CT slice 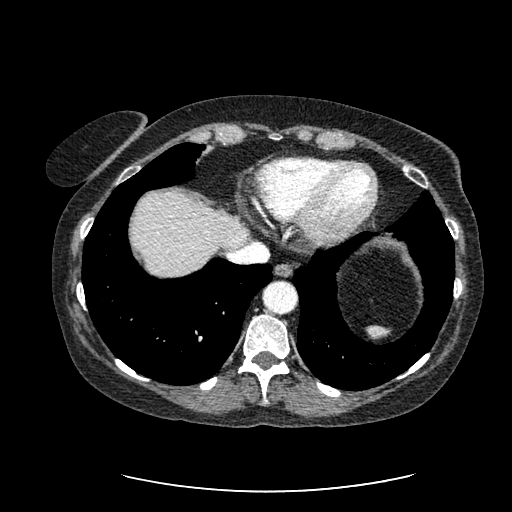 The liver lies within 131 192 249 277.